Computed tomography 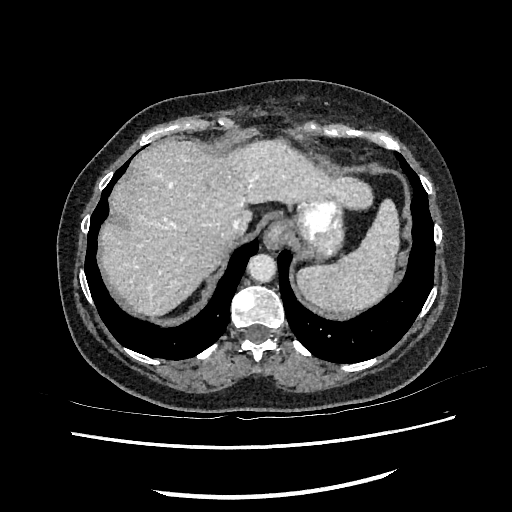

Liver = (left=100, top=139, right=370, bottom=314).